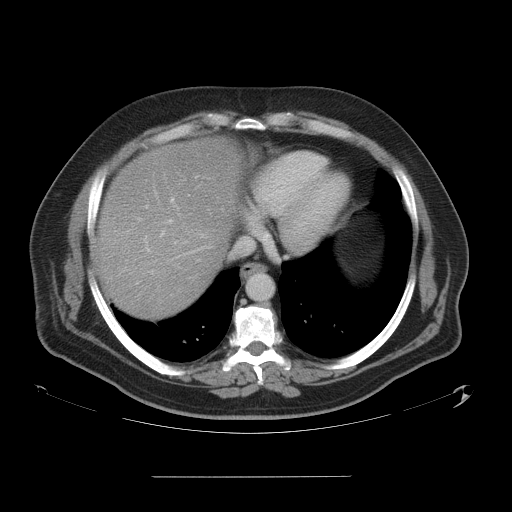
CT image.
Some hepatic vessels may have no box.
Hepatic vessel at {"x1": 171, "y1": 198, "x2": 173, "y2": 201}, {"x1": 146, "y1": 248, "x2": 150, "y2": 252}, {"x1": 166, "y1": 220, "x2": 171, "y2": 222}, {"x1": 138, "y1": 218, "x2": 141, "y2": 220}, {"x1": 161, "y1": 231, "x2": 163, "y2": 235}, {"x1": 186, "y1": 246, "x2": 210, "y2": 253}, {"x1": 201, "y1": 235, "x2": 203, "y2": 237}.